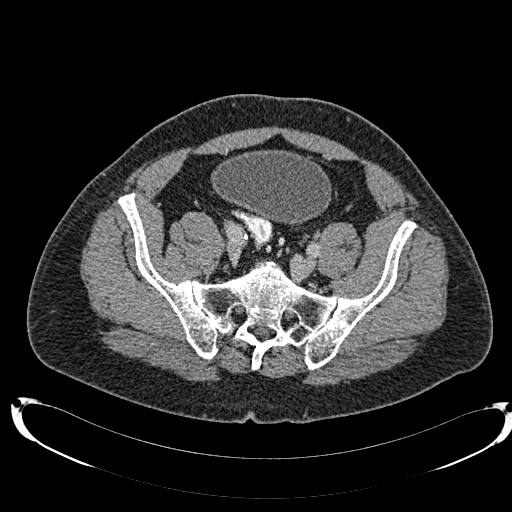 CT | Lower abdomen
urinary_bladder:
  - <bbox>213, 150, 331, 224</bbox>